240x240; Head
FLAIR MR.
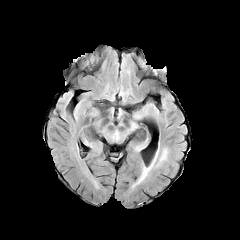
T1-weighted MRI.
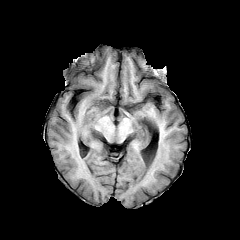
Post-contrast T1-weighted MR image.
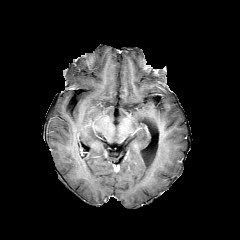
T2-weighted magnetic resonance.
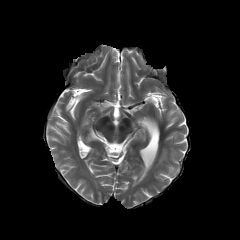
Edema — [131, 158, 155, 187], [157, 150, 167, 165].